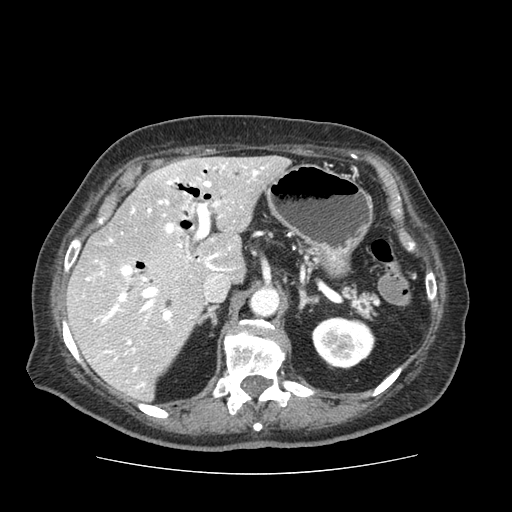
Computed tomography.

{"pancreas": [{"x1": 344, "y1": 287, "x2": 376, "y2": 317}]}